Abdomen. CT image.

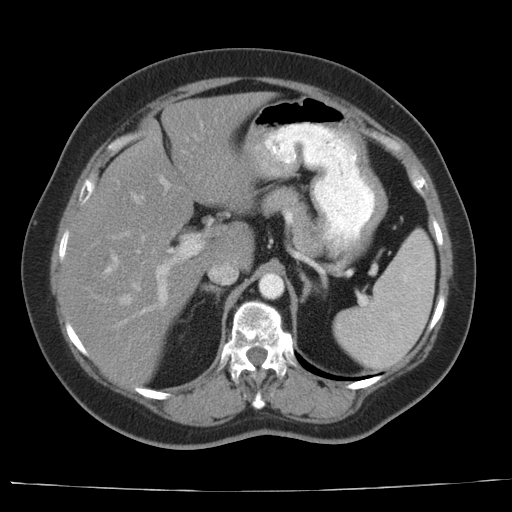
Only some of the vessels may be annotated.
• hepatic vessel: <box>121,232,127,235</box>, <box>136,287,138,289</box>, <box>120,295,130,303</box>, <box>104,256,116,273</box>, <box>132,195,142,201</box>, <box>161,179,168,187</box>, <box>158,289,166,303</box>, <box>156,266,161,275</box>